Field of view 240 mm wide, 1.00 mm slice spacing.
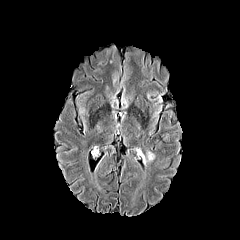
FLAIR MR.
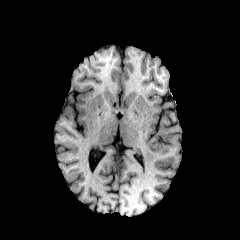
T1-weighted MRI.
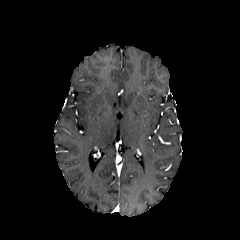
Post-contrast T1-weighted MRI of the same slice.
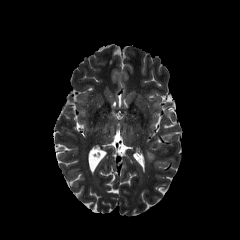
T2-weighted MRI.
Edema at 144 150 154 162.